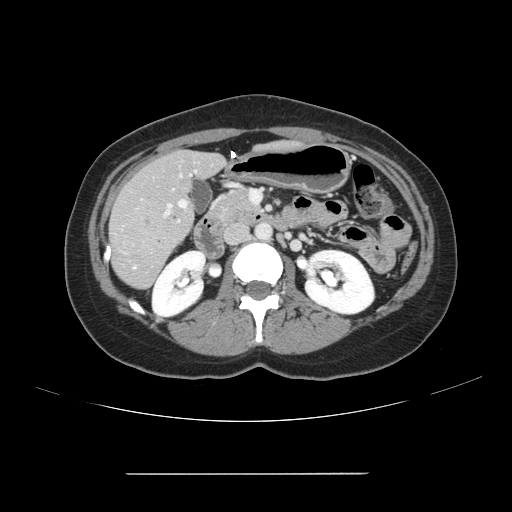

CT.

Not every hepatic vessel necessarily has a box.
Hepatic vessel — 165:204:171:215, 133:266:135:268, 179:200:186:207.